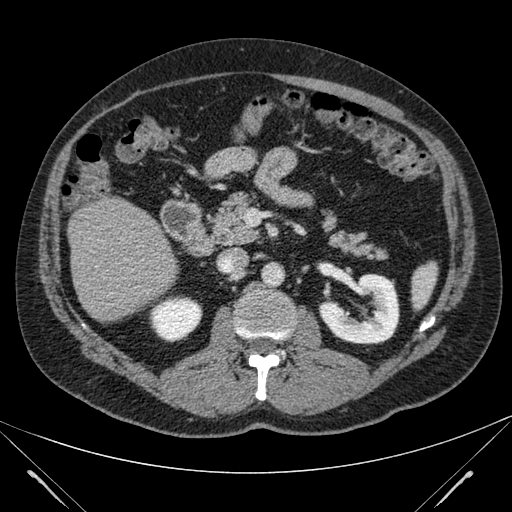

Computed tomography
Kidney = x1=320 y1=274 x2=398 y2=342, x1=152 y1=298 x2=200 y2=339.
Liver = x1=69 y1=195 x2=178 y2=320.